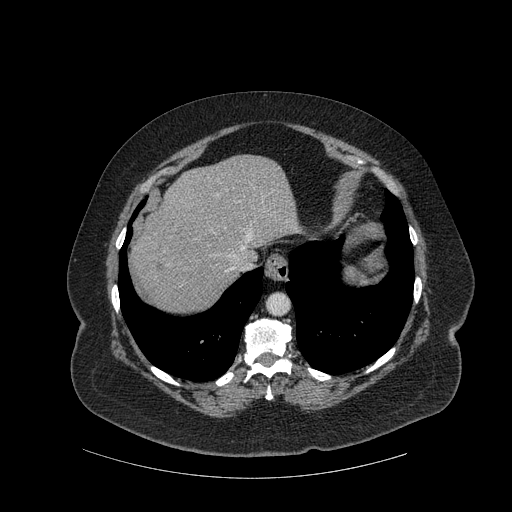 CT image.

<segmentation>
  <liver_lesion>(left=156, top=262, right=164, bottom=270)</liver_lesion>
  <bone>(left=151, top=367, right=178, bottom=384), (left=116, top=238, right=122, bottom=248), (left=308, top=368, right=330, bottom=380), (left=266, top=386, right=272, bottom=399), (left=244, top=319, right=291, bottom=380), (left=367, top=348, right=394, bottom=372), (left=414, top=278, right=421, bottom=302), (left=216, top=372, right=233, bottom=385), (left=409, top=227, right=417, bottom=244), (left=111, top=285, right=119, bottom=311)</bone>
  <lung>(left=286, top=190, right=414, bottom=374), (left=118, top=201, right=263, bottom=381)</lung>
  <liver>(left=131, top=155, right=298, bottom=313)</liver>
</segmentation>